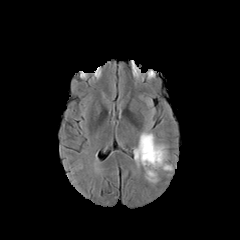
FLAIR MR.
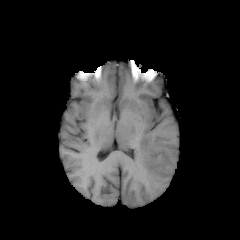
Same slice, T1-weighted MR.
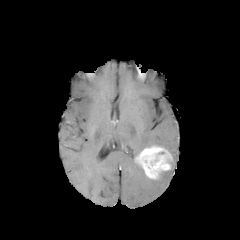
Same slice, post-contrast T1-weighted MRI.
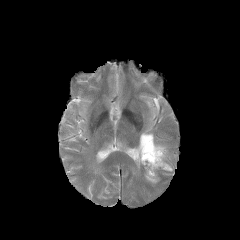
Same slice, T2-weighted MR image.
<segmentation>
  <edema>(x1=133, y1=122, x2=168, y2=155)</edema>
  <enhancing_tumor>(x1=134, y1=144, x2=174, y2=180)</enhancing_tumor>
</segmentation>